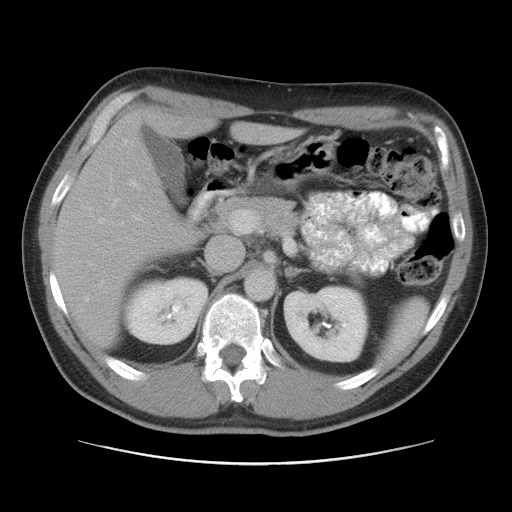

CT slice

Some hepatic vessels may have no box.
Hepatic vessel — [x1=99, y1=218, x2=104, y2=223], [x1=124, y1=140, x2=126, y2=142], [x1=131, y1=182, x2=135, y2=185].